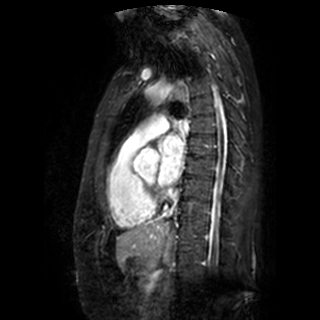
MR image
left_atrium:
  - (left=159, top=136, right=183, bottom=185)